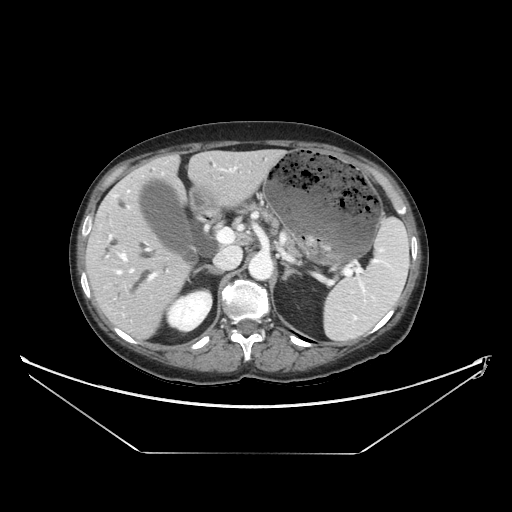

CT slice
Pancreas: <bbox>284, 236, 299, 255</bbox>, <bbox>238, 202, 279, 230</bbox>.